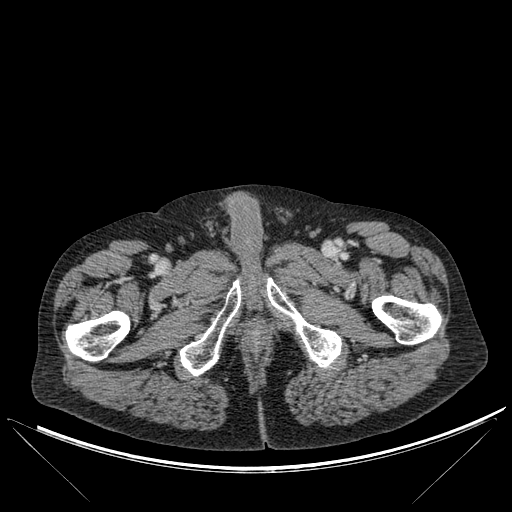
CT image

Bone: [x1=65, y1=311, x2=129, y2=360], [x1=180, y1=280, x2=240, y2=375], [x1=372, y1=295, x2=441, y2=344], [x1=266, y1=278, x2=341, y2=367].